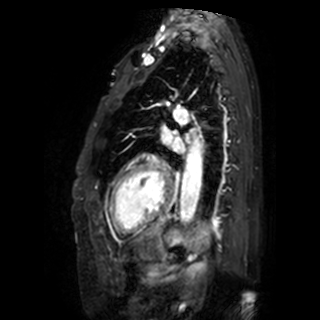 MR image
The left atrium is bounded by bbox(162, 130, 184, 153).